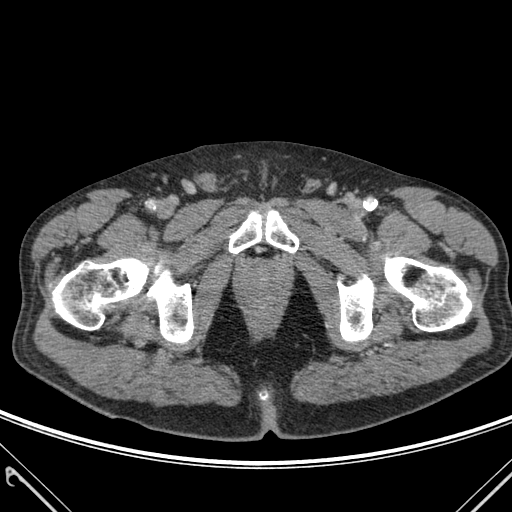

CT scan slice
Annotated regions:
- bone: (337, 275, 373, 341), (384, 257, 471, 331), (147, 265, 193, 342), (52, 258, 148, 329), (229, 210, 298, 253)